CT scan slice. 512x512. Field of view 441x441 mm. Abdomen. 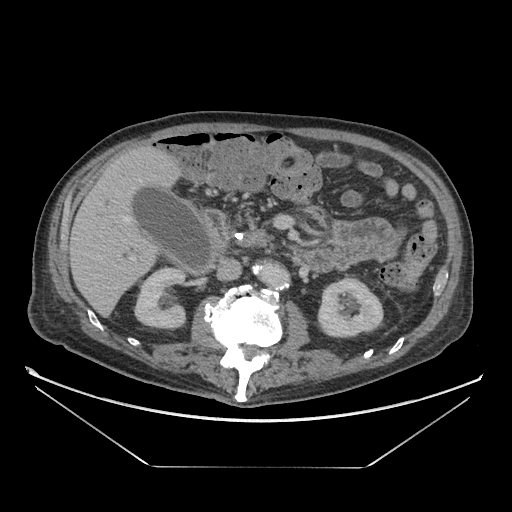
pancreas: region(238, 229, 270, 246) | pancreatic tumor: region(252, 231, 265, 243)